Head, Field of view 240x240 mm
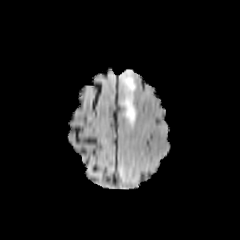
FLAIR MRI.
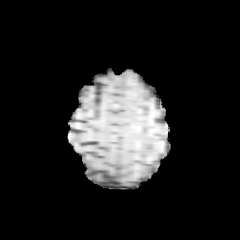
T1-weighted magnetic resonance of the same slice.
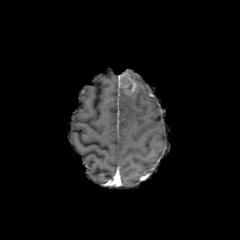
Same slice, post-contrast T1-weighted MR.
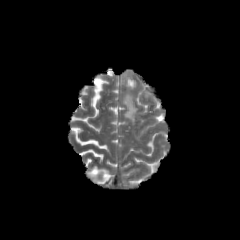
T2-weighted MR.
The enhancing tumor appears at left=120, top=70, right=137, bottom=95. The edema lies within left=120, top=92, right=137, bottom=122.